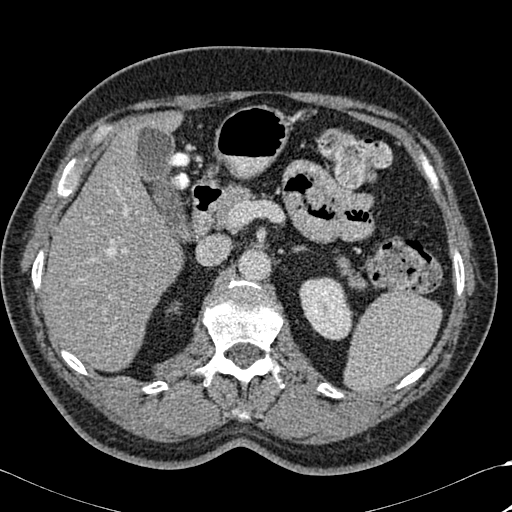

CT slice. Abdomen.
2 liver regions appear at 45,126,180,371; 151,112,180,134. 8 bone regions are located at 317,383,342,397; 398,368,423,388; 58,161,73,195; 143,381,167,393; 454,253,464,293; 32,252,43,287; 196,280,281,383; 62,351,86,374. The kidney is at 300,278,350,338.